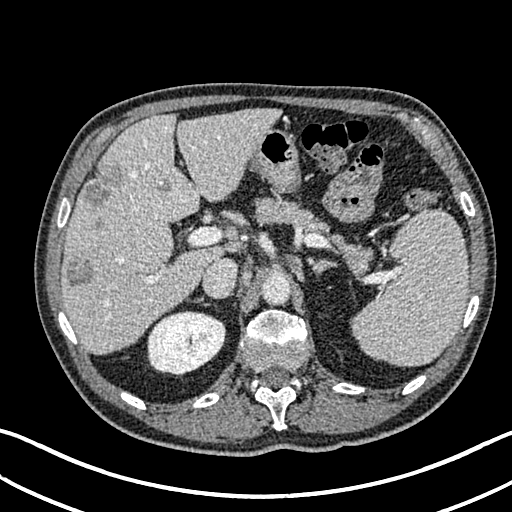 CT slice

Findings:
* focal liver lesion: {"x1": 159, "y1": 179, "x2": 170, "y2": 191}, {"x1": 94, "y1": 217, "x2": 102, "y2": 229}, {"x1": 85, "y1": 164, "x2": 123, "y2": 205}, {"x1": 67, "y1": 261, "x2": 93, "y2": 284}
* liver: {"x1": 62, "y1": 109, "x2": 277, "y2": 352}
* kidney: {"x1": 148, "y1": 312, "x2": 224, "y2": 373}